Slice 136 of 155. Image width 240 mm. Brain.
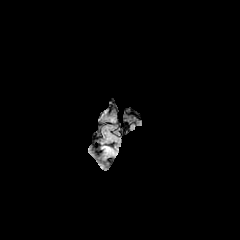
FLAIR MR image.
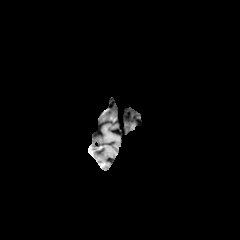
T1-weighted magnetic resonance of the same slice.
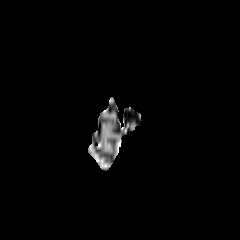
Same slice, post-contrast T1-weighted MR image.
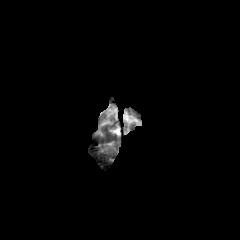
T2-weighted MRI of the same slice.
{
  "edema": [
    "[x1=104, y1=146, x2=114, y2=158]"
  ]
}